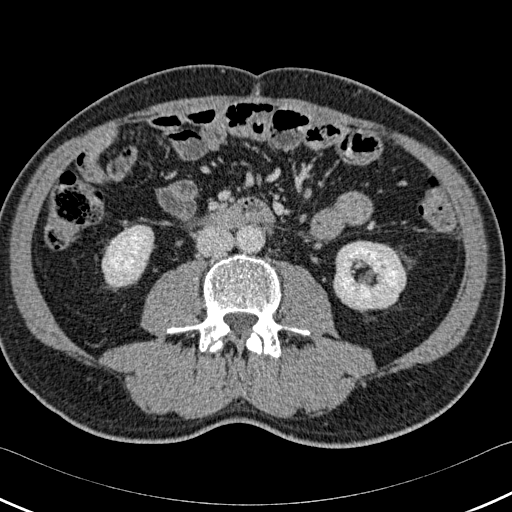 512x512 px, CT, Abdomen
• kidney: region(334, 242, 405, 309); region(102, 225, 152, 286)
• bone: region(167, 254, 309, 357)